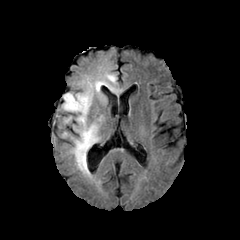
FLAIR MR image.
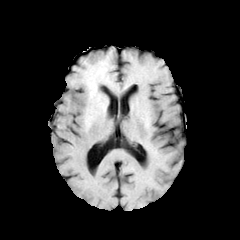
T1-weighted MRI.
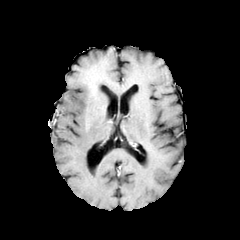
Post-contrast T1-weighted MRI.
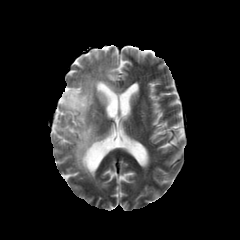
T2-weighted magnetic resonance.
Brain
Edema: 60, 76, 101, 180; 96, 68, 122, 106.
Non-enhancing tumor core: 87, 76, 104, 102.